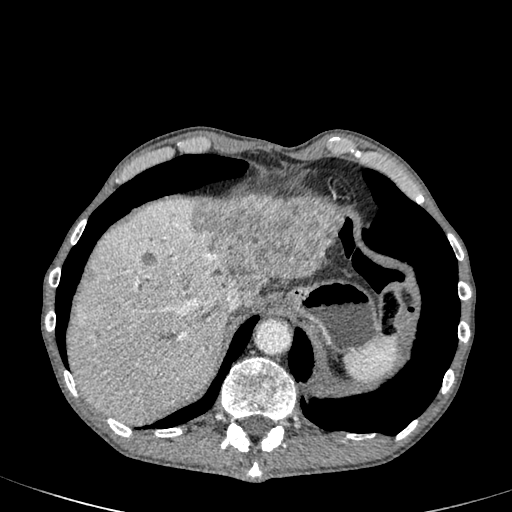

512x512 px | Abdomen | CT scan slice
{
  "focal_liver_lesion": [
    "box=[193, 196, 342, 307]",
    "box=[86, 270, 92, 280]",
    "box=[180, 276, 189, 290]",
    "box=[142, 253, 154, 265]"
  ],
  "liver": [
    "box=[69, 199, 238, 423]",
    "box=[321, 240, 332, 263]",
    "box=[269, 276, 302, 281]"
  ]
}